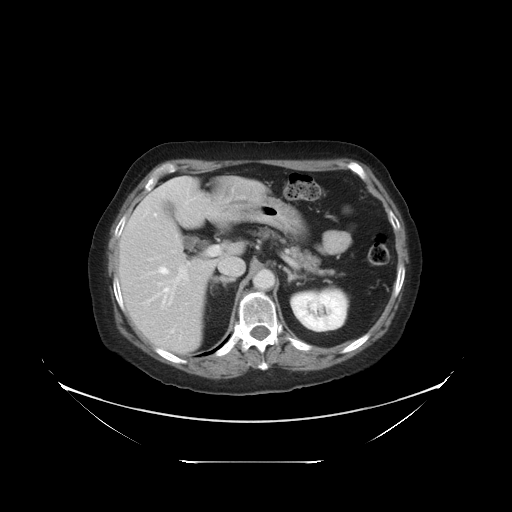
CT image; Abdomen; 512x512

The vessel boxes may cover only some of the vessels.
hepatic_vessel:
  - box=[208, 247, 213, 251]
  - box=[172, 267, 187, 284]
  - box=[163, 288, 168, 304]
  - box=[158, 267, 167, 273]
  - box=[220, 257, 242, 274]
  - box=[145, 213, 147, 214]
  - box=[171, 329, 173, 332]
  - box=[169, 296, 172, 304]
  - box=[158, 282, 162, 285]
  - box=[147, 293, 160, 302]
  - box=[154, 213, 156, 215]
liver_tumor:
  - box=[221, 181, 263, 213]